Head. Slice 95 of 155. Image width 240 mm.
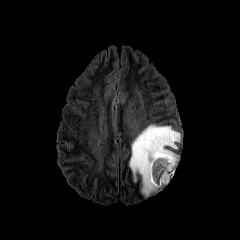
FLAIR magnetic resonance.
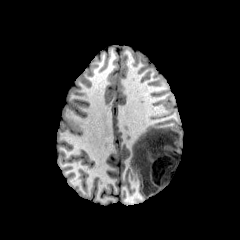
T1-weighted MRI.
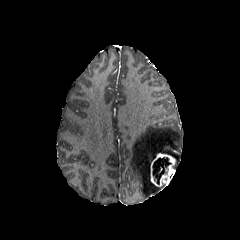
Same slice, post-contrast T1-weighted MR image.
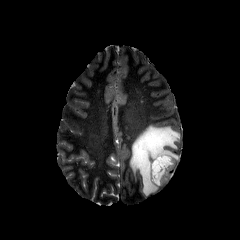
T2-weighted MR of the same slice.
Edema at 129 125 179 196.
Non-enhancing tumor core at 152 157 171 184.
Enhancing tumor at 150 152 175 186.